Computed tomography

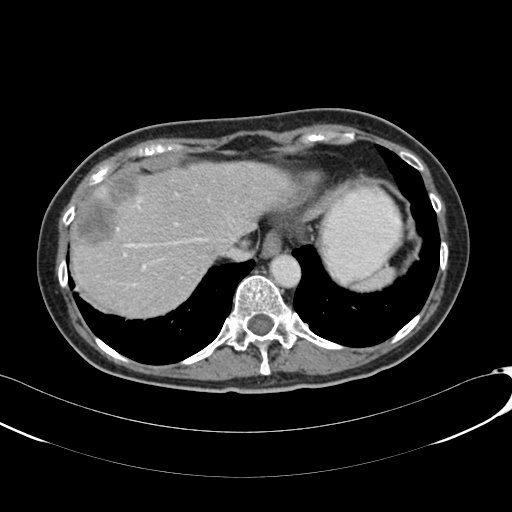
<segmentation>
  <liver>l=92, t=185, r=107, b=198; l=71, t=163, r=297, b=315</liver>
  <focal_liver_lesion>l=76, t=175, r=140, b=244</focal_liver_lesion>
</segmentation>